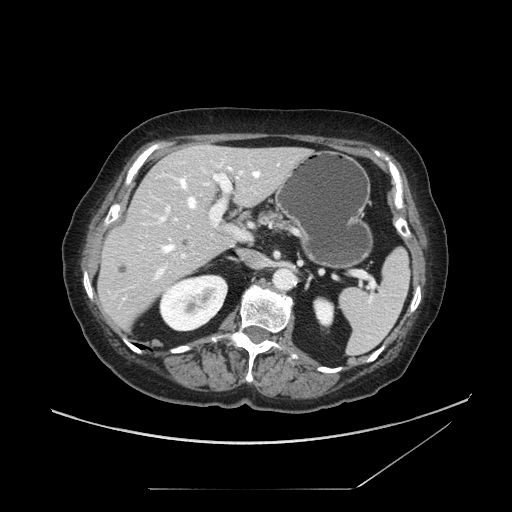
CT image

Pancreas = <box>264,211,287,227</box>.